Slice 65 of 155 | 240x240 px | Head
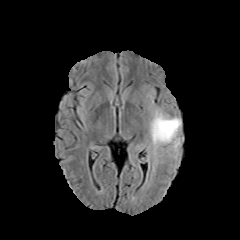
FLAIR MR.
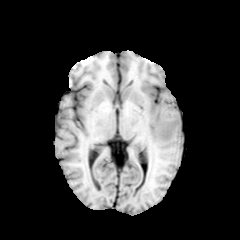
Same slice, T1-weighted magnetic resonance.
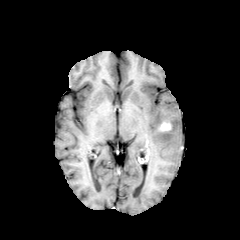
Same slice, post-contrast T1-weighted magnetic resonance.
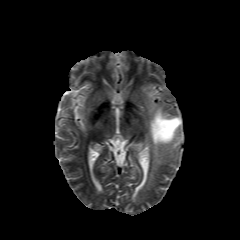
T2-weighted MRI of the same slice.
The edema is bounded by rect(140, 98, 183, 163). The non-enhancing tumor core lies within rect(161, 122, 171, 130).